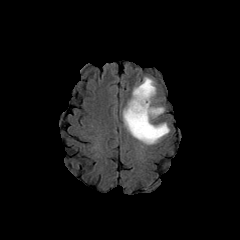
FLAIR magnetic resonance.
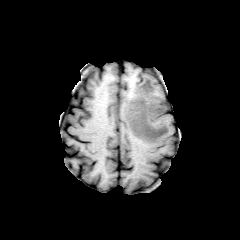
T1-weighted MR image of the same slice.
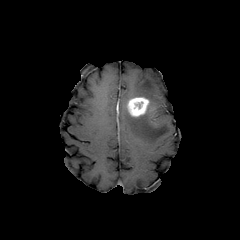
Post-contrast T1-weighted MR.
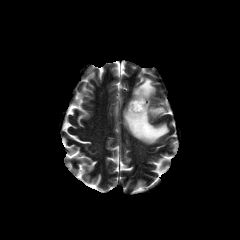
T2-weighted MRI.
Brain
Enhancing tumor: (126, 96, 157, 117).
Edema: (122, 105, 169, 144), (133, 77, 155, 105).